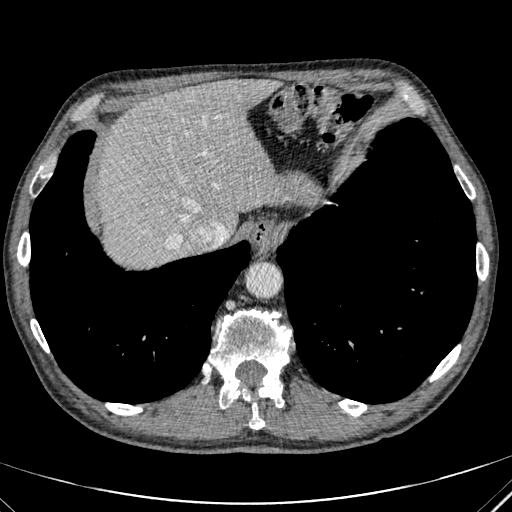 Liver | CT image
{"liver": ["bbox(97, 79, 280, 267)"]}